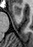
MRI slice; Image size 33x47; Medial temporal lobe

Anterior hippocampus = x1=12, y1=5, x2=21, y2=14.